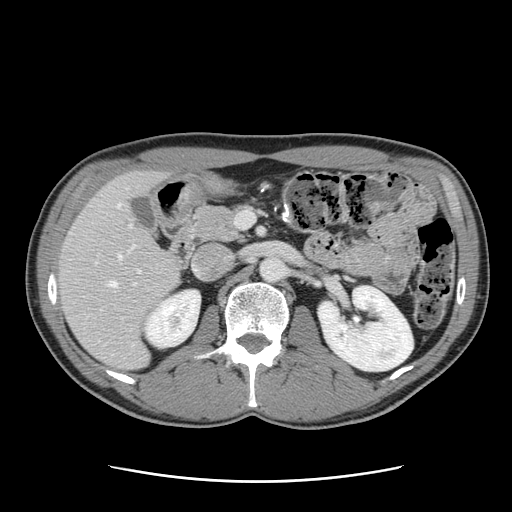 Liver, CT image

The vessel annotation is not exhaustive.
{
  "hepatic_vessel": [
    "[118,254,121,258]",
    "[116,203,120,207]",
    "[133,283,135,284]",
    "[108,281,116,286]",
    "[130,245,134,250]",
    "[129,225,131,226]",
    "[137,270,139,272]",
    "[94,262,96,264]"
  ]
}